Field of view 240 mm wide, 1.00 mm slice spacing; Slice 74 of 155; Head
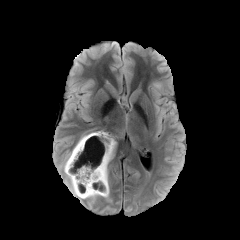
FLAIR magnetic resonance.
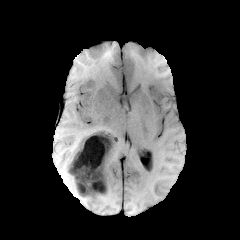
T1-weighted magnetic resonance of the same slice.
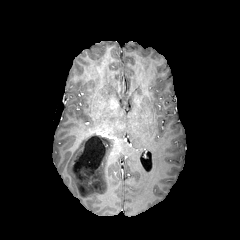
Post-contrast T1-weighted MRI.
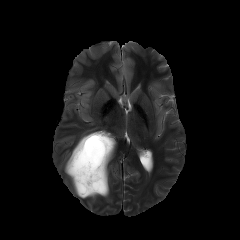
T2-weighted magnetic resonance.
<segmentation>
  <enhancing_tumor>left=82, top=131, right=110, bottom=139; left=105, top=140, right=114, bottom=165</enhancing_tumor>
  <edema>left=63, top=149, right=75, bottom=175; left=81, top=166, right=109, bottom=198; left=68, top=174, right=79, bottom=194</edema>
  <non-enhancing_tumor_core>left=68, top=133, right=111, bottom=195</non-enhancing_tumor_core>
</segmentation>